Slice 48 of 58 | 512x512 | CT slice

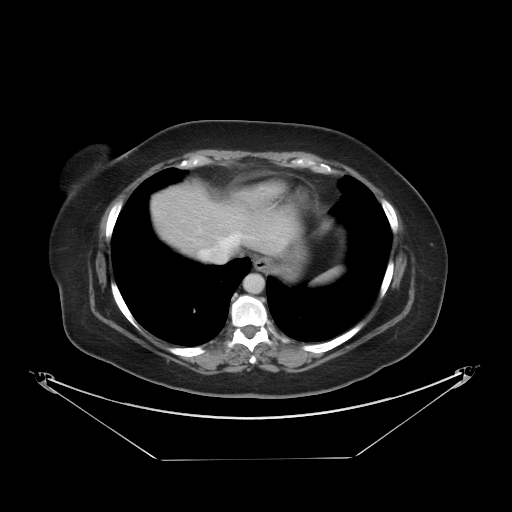 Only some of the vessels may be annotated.
hepatic vessel: {"x1": 201, "y1": 251, "x2": 207, "y2": 256}, {"x1": 222, "y1": 233, "x2": 241, "y2": 249}